Abdomen | CT scan slice | Slice index 21 | 512x512 | Field of view 383 mm wide, 5.00 mm slice spacing 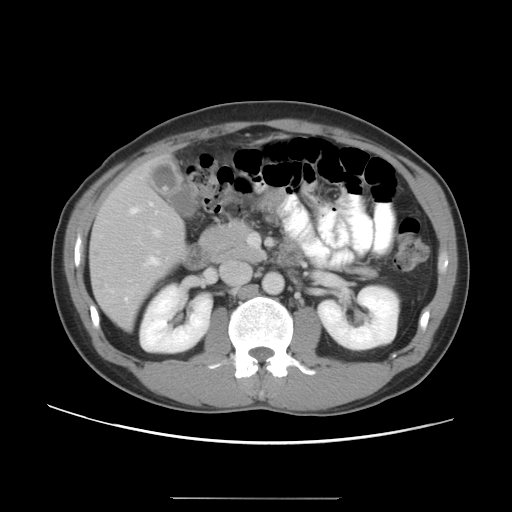

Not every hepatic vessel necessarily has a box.
Annotated regions:
* hepatic vessel: [x1=125, y1=297, x2=128, y2=300], [x1=129, y1=207, x2=140, y2=214], [x1=150, y1=202, x2=153, y2=205], [x1=146, y1=251, x2=160, y2=265], [x1=111, y1=290, x2=113, y2=291], [x1=154, y1=230, x2=160, y2=235], [x1=156, y1=211, x2=157, y2=213], [x1=101, y1=236, x2=102, y2=237]